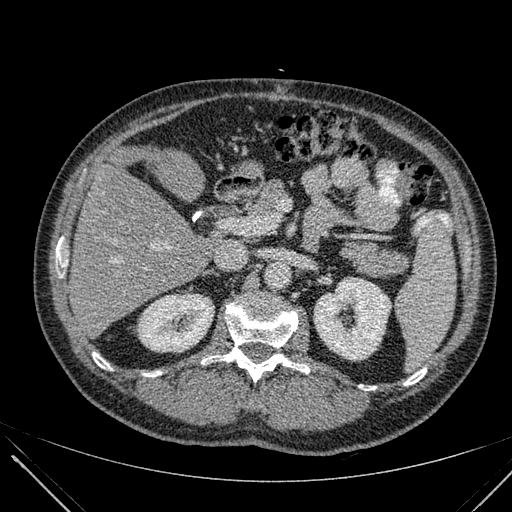 CT scan slice
Kidney: bounding box 314 278 390 359, 138 294 213 351.
Liver: bounding box 70 146 223 330.